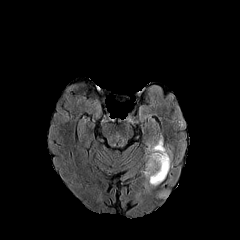
FLAIR MR image.
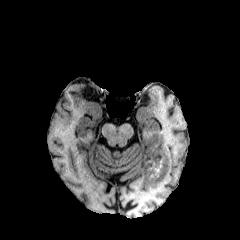
T1-weighted MR image of the same slice.
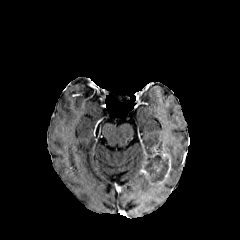
Post-contrast T1-weighted magnetic resonance of the same slice.
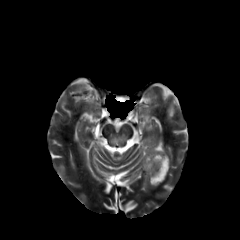
T2-weighted MR.
240x240 px
Non-enhancing tumor core: bounding box 146 157 168 182.
Edema: bounding box 147 134 164 155, 143 175 159 187.
Enhancing tumor: bounding box 149 148 171 177, 139 160 154 178, 152 163 162 172.